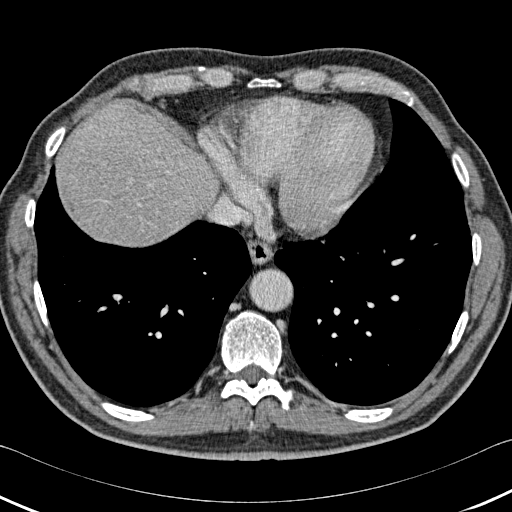 CT

Liver at bbox(65, 108, 210, 245).
Lung at bbox(274, 97, 472, 405); bbox(34, 164, 253, 408).
Bone at bbox(448, 311, 468, 353); bbox(101, 403, 153, 421); bbox(345, 408, 392, 422); bbox(472, 233, 481, 264); bbox(25, 199, 35, 226); bbox(452, 153, 468, 186); bbox(46, 127, 64, 156); bbox(248, 78, 280, 87); bbox(221, 378, 291, 409); bbox(34, 281, 47, 325); bbox(221, 312, 281, 375).